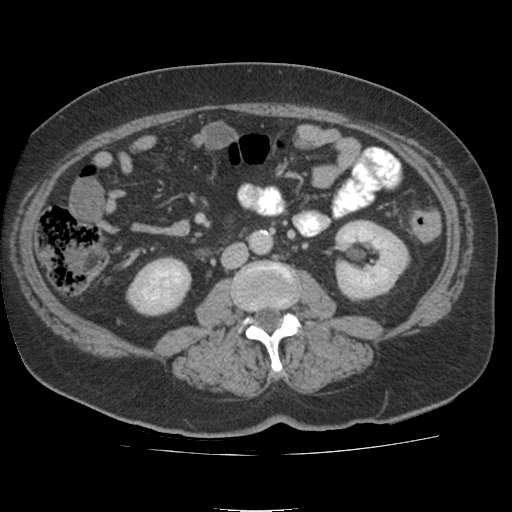
Image size 512x512; Abdomen; CT
2 kidney regions are bounded by (131, 262, 187, 313), (339, 222, 404, 296).